Slice 187/260; CT scan slice

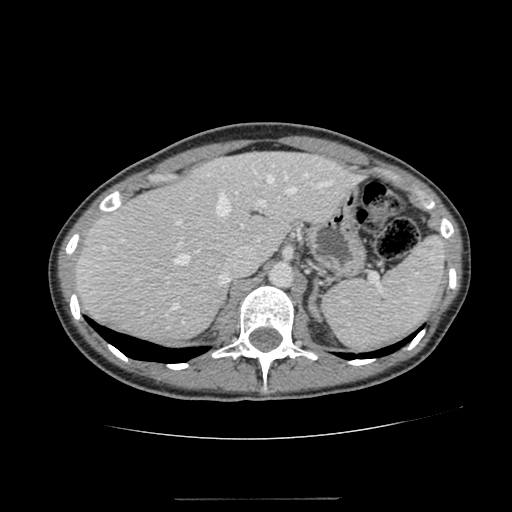 The liver is bounded by bbox(77, 152, 365, 340).